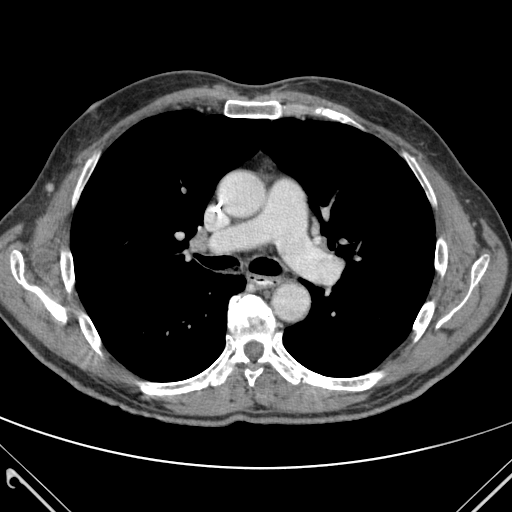 CT image.

{
  "lung": [
    "x1=70, y1=110, x2=435, y2=381"
  ],
  "bone": [
    "x1=406, y1=157, x2=435, y2=202",
    "x1=223, y1=100, x2=296, y2=118",
    "x1=314, y1=109, x2=354, y2=122",
    "x1=60, y1=252, x2=74, y2=291",
    "x1=140, y1=295, x2=382, y2=395",
    "x1=72, y1=159, x2=93, y2=203",
    "x1=413, y1=302, x2=433, y2=340",
    "x1=436, y1=255, x2=488, y2=327",
    "x1=435, y1=239, x2=447, y2=274",
    "x1=80, y1=315, x2=100, y2=353",
    "x1=11, y1=251, x2=66, y2=322"
  ]
}